CT scan slice.

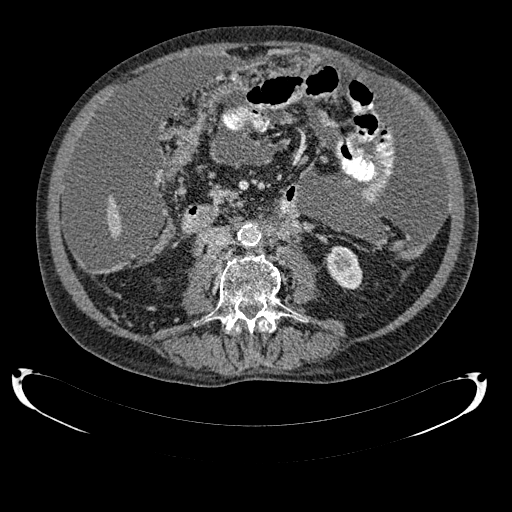 Kidney: bounding box l=327, t=246, r=361, b=288.
Liver: bounding box l=107, t=196, r=120, b=237.